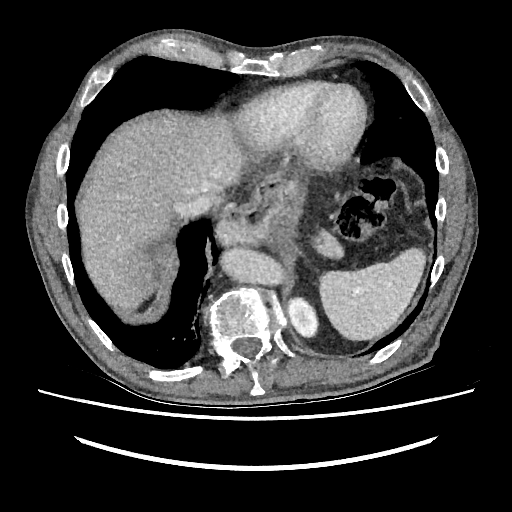

512x512 px | CT image
The kidney is located at l=289, t=298, r=316, b=336. The liver is at l=79, t=115, r=247, b=310. The liver lesion is at l=120, t=228, r=173, b=294.